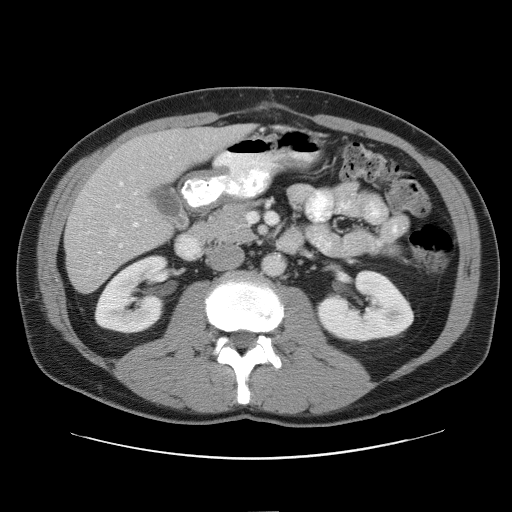

Computed tomography
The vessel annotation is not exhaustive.
hepatic vessel: (116, 205, 119, 207), (141, 166, 142, 168), (134, 191, 137, 194), (85, 231, 89, 233), (98, 252, 100, 253), (133, 223, 137, 227), (200, 145, 202, 147), (119, 244, 121, 246), (119, 182, 122, 186), (158, 137, 159, 140), (239, 128, 244, 129), (109, 229, 115, 235), (130, 177, 133, 178), (107, 162, 109, 164)